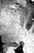
MR image.
Annotated regions:
- posterior hippocampus: l=10, t=44, r=19, b=47